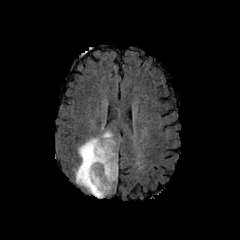
FLAIR MR.
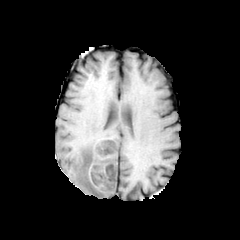
Same slice, T1-weighted magnetic resonance.
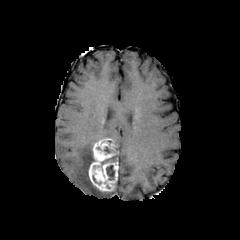
Post-contrast T1-weighted magnetic resonance.
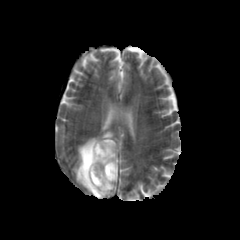
T2-weighted MRI.
Head
The non-enhancing tumor core appears at region(106, 165, 114, 179). The enhancing tumor appears at region(88, 137, 118, 192). 2 edema regions are located at region(74, 137, 106, 197); region(100, 130, 113, 138).